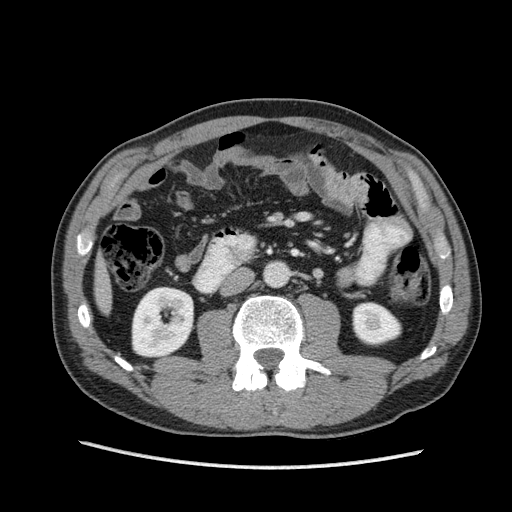

Image size 512x512. CT scan slice.

Liver at (x1=94, y1=261, x2=111, y2=313).
Kidney at (x1=354, y1=303, x2=399, y2=342), (x1=133, y1=288, x2=192, y2=355).